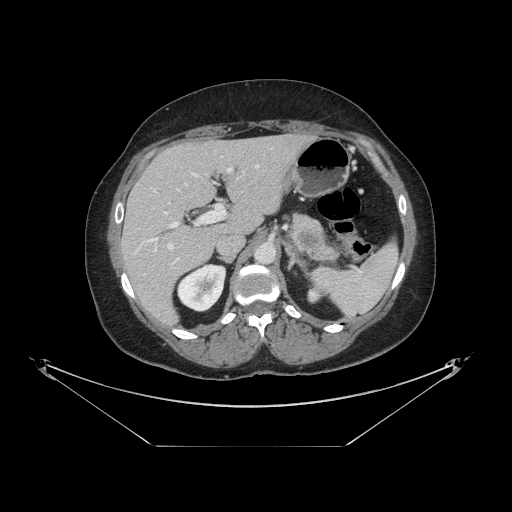

CT image

The pancreatic tumor appears at box=[297, 229, 318, 250]. The pancreas is located at box=[290, 213, 340, 263].